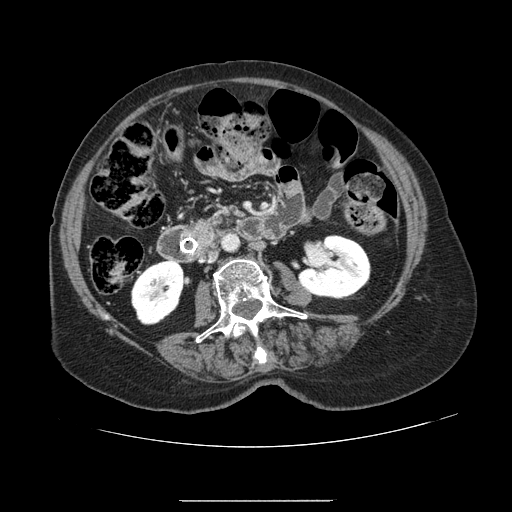
512x512 | CT slice
{
  "pancreas": [
    "(182, 206, 230, 258)"
  ],
  "pancreatic_tumor": [
    "(195, 228, 210, 246)"
  ]
}